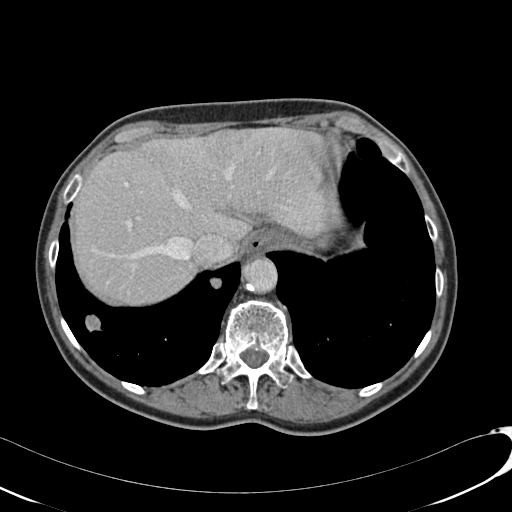

CT image

{"focal_liver_lesion": ["bbox(204, 130, 250, 166)"], "liver": ["bbox(75, 128, 329, 304)"]}